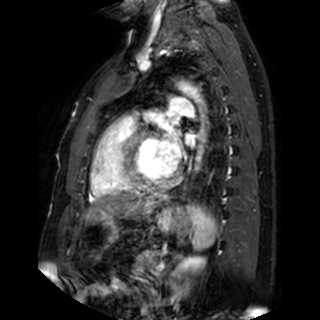 MR | Cardiac

Left atrium at <bbox>186, 134, 194, 147</bbox>, <bbox>167, 110, 178, 120</bbox>, <bbox>164, 128, 182, 163</bbox>.